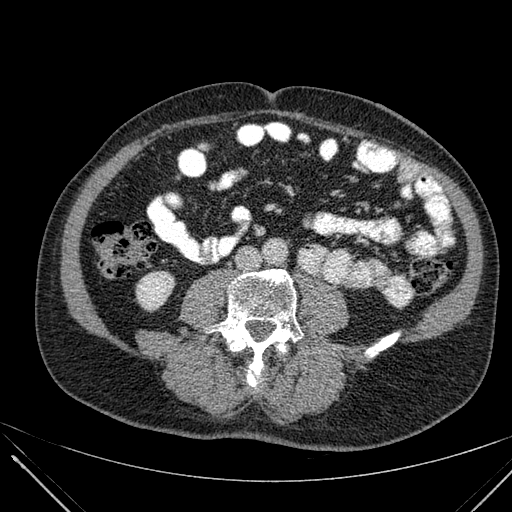
CT slice; Abdomen; 512x512 px

Kidney: bounding box bbox=[136, 272, 173, 309].